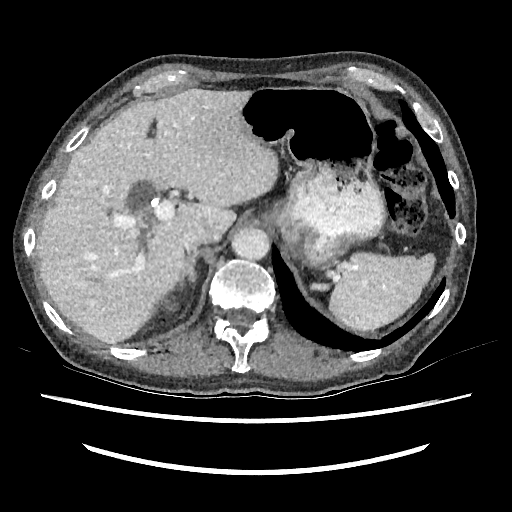

CT slice | Image size 512x512
{
  "liver": [
    {"x1": 37, "y1": 90, "x2": 276, "y2": 343}
  ]
}